Slice 157 of 252, Computed tomography, Lung, Field of view 480 mm wide, 1.25 mm slice spacing

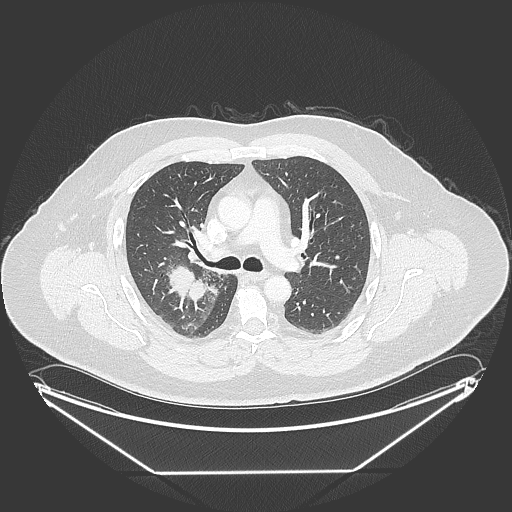
lung_tumor:
  - region(165, 259, 224, 300)